FLAIR MR image.
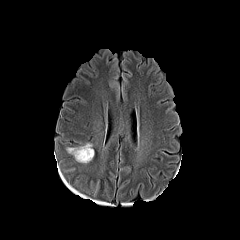
T1-weighted MR.
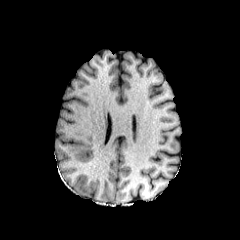
Post-contrast T1-weighted MRI.
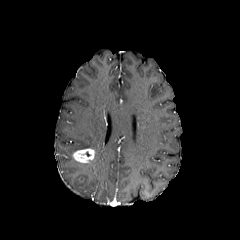
T2-weighted MR.
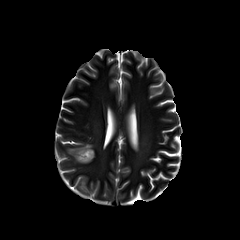
Enhancing tumor = x1=73 y1=148 x2=94 y2=162.
Edema = x1=67 y1=142 x2=93 y2=154.